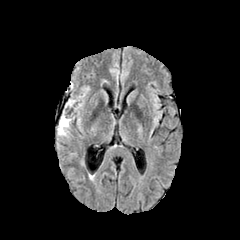
FLAIR MR image.
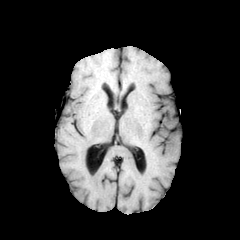
T1-weighted MRI.
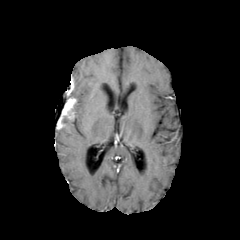
Post-contrast T1-weighted MRI.
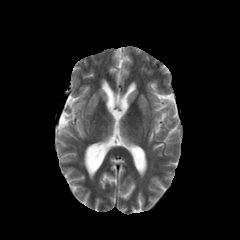
T2-weighted MR image of the same slice.
Brain
enhancing tumor: box=[58, 116, 65, 129]; box=[64, 98, 75, 109] | non-enhancing tumor core: box=[60, 107, 75, 132] | edema: box=[69, 90, 79, 111]; box=[56, 113, 82, 143]